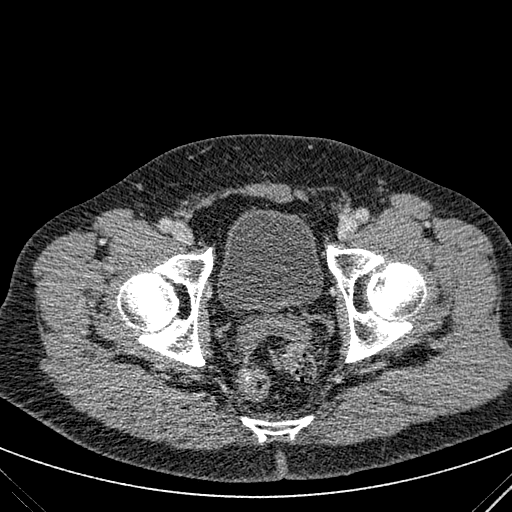
CT slice; Pelvis

{
  "urinary_bladder": [
    {"x1": 217, "y1": 206, "x2": 324, "y2": 316}
  ]
}